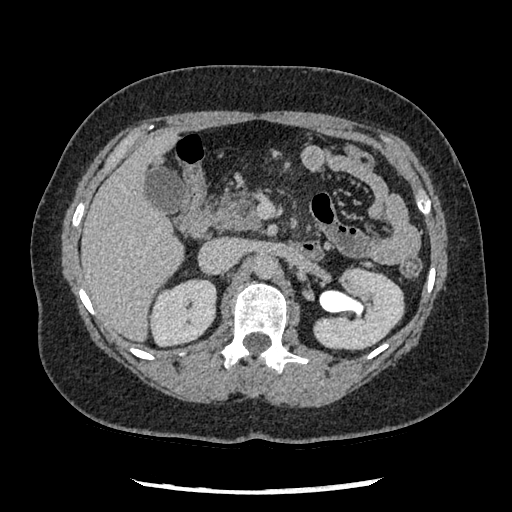

Abdomen; CT

pancreas: (214,192,260,231)